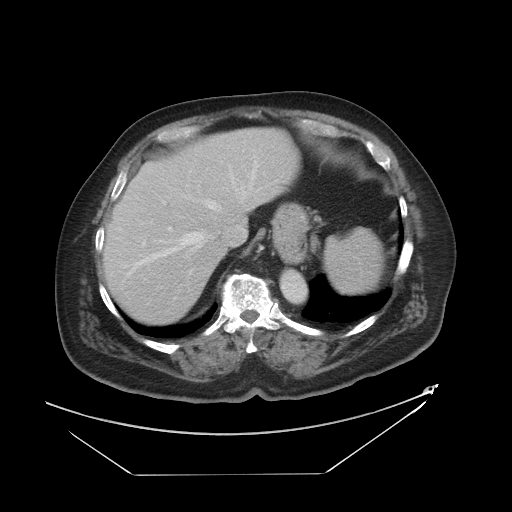

Liver. CT slice.
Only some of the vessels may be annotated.
Findings:
* hepatic vessel: box(242, 191, 247, 198); box(206, 200, 217, 208); box(204, 167, 208, 171); box(153, 249, 176, 257); box(204, 175, 205, 178); box(186, 232, 209, 247)